240x240 px, Slice 139 of 155, Field of view 240 mm wide, 1.00 mm slice spacing
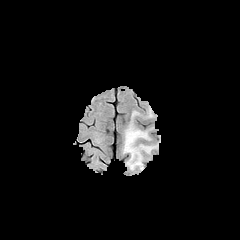
FLAIR MRI.
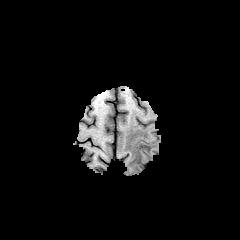
T1-weighted MRI of the same slice.
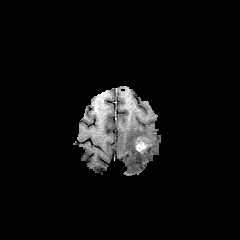
Post-contrast T1-weighted MRI.
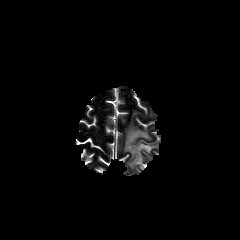
T2-weighted magnetic resonance.
edema:
  - <box>123,124,150,169</box>
enhancing_tumor:
  - <box>135,143,148,151</box>